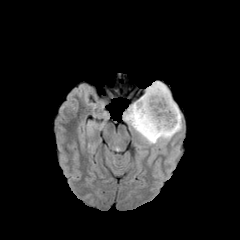
FLAIR magnetic resonance.
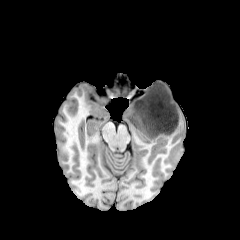
Same slice, T1-weighted MR image.
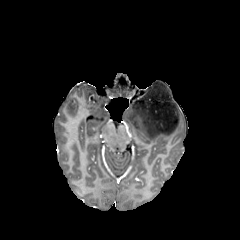
Post-contrast T1-weighted magnetic resonance.
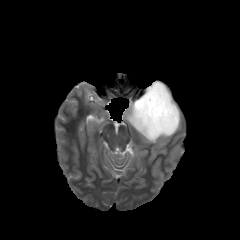
Same slice, T2-weighted MR.
Brain
Edema: 123, 102, 181, 151.
Non-enhancing tumor core: 132, 82, 178, 137.